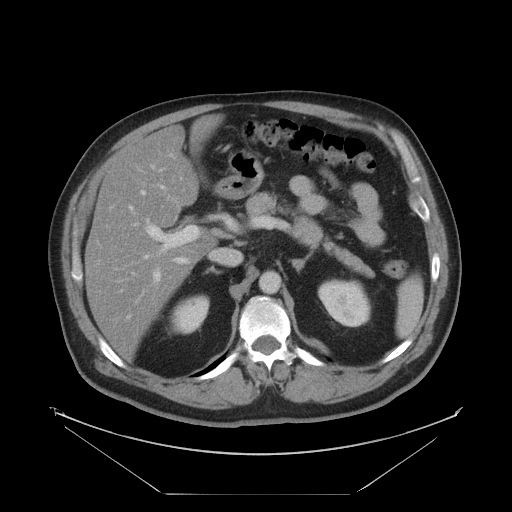
CT

pancreas: region(296, 216, 374, 276); region(246, 192, 278, 217)